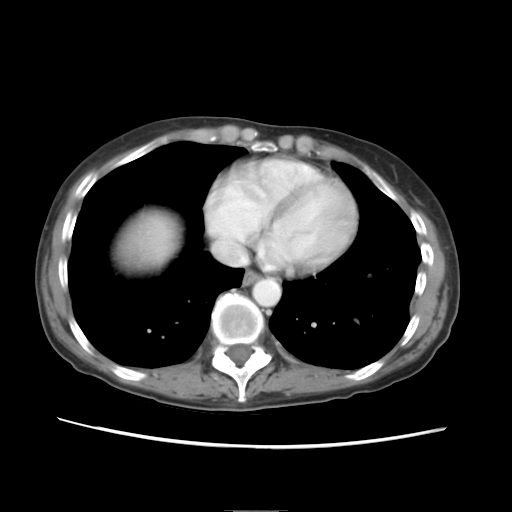

Image size 512x512. CT image.

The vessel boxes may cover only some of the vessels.
liver tumor: box(123, 230, 149, 265)